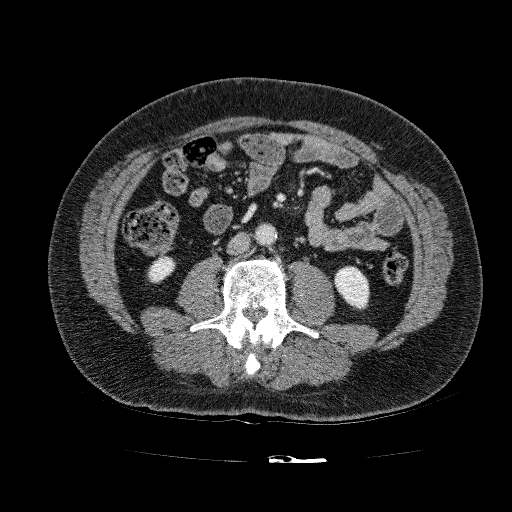
CT; Abdomen
kidney: 149 257 174 281, 335 267 368 308